Field of view 240 mm wide, 1.00 mm slice spacing
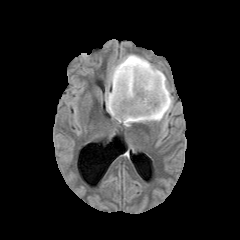
FLAIR MRI.
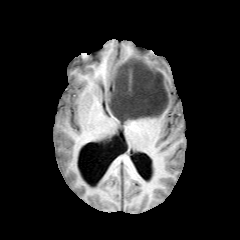
T1-weighted MR image.
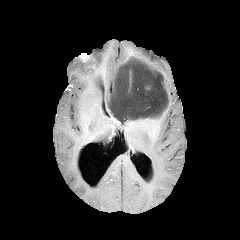
Same slice, post-contrast T1-weighted MRI.
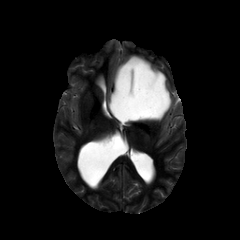
T2-weighted magnetic resonance.
The edema is at (102, 52, 173, 128). The non-enhancing tumor core appears at (109, 58, 169, 122).